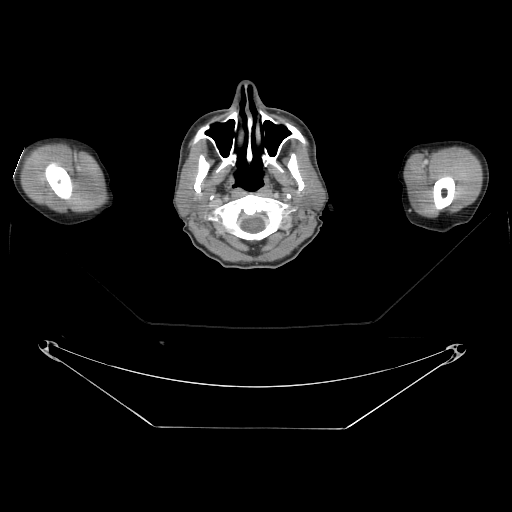

CT.
11 bone regions are bounded by 194, 126, 212, 143; 194, 155, 209, 192; 213, 195, 290, 239; 228, 112, 237, 127; 260, 111, 275, 122; 217, 140, 235, 171; 262, 124, 305, 168; 45, 163, 71, 199; 433, 176, 454, 208; 288, 154, 304, 190; 247, 138, 251, 159.